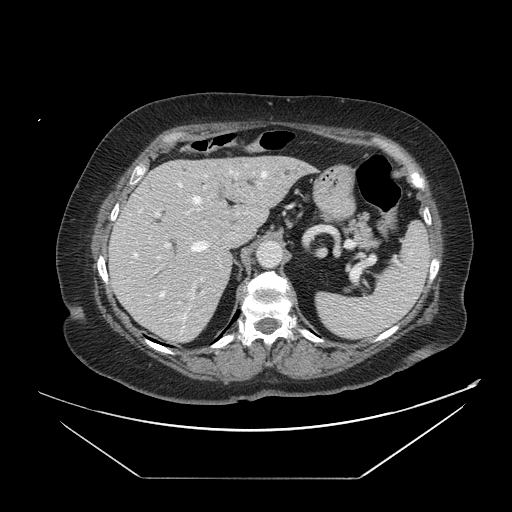

512x512 px. CT scan slice. pancreas: 345,214,378,249